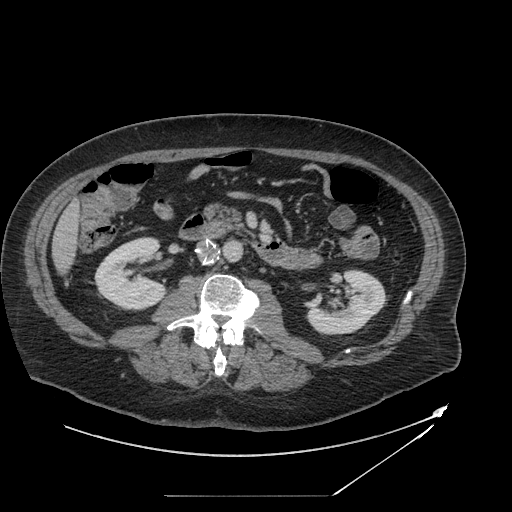
Computed tomography. The pancreas is at rect(204, 204, 242, 228).